CT, 512x512 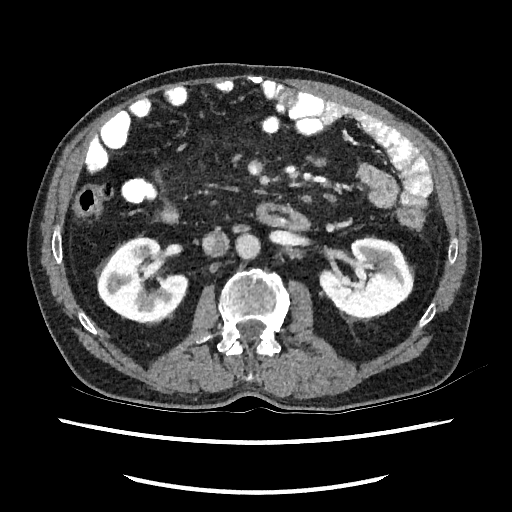 2 kidney regions are located at region(97, 237, 187, 322); region(320, 238, 413, 319).